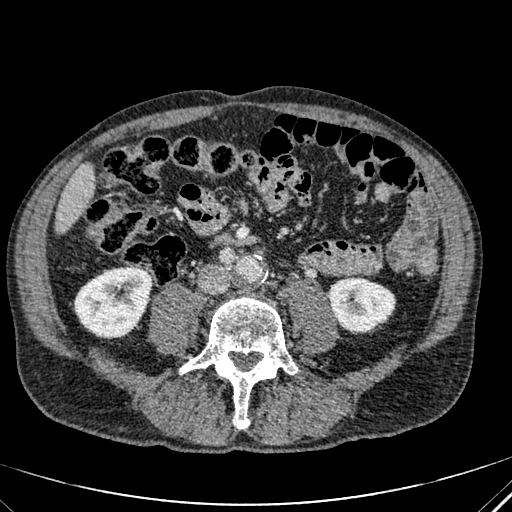 Liver, CT image
Kidney at [x1=75, y1=268, x2=151, y2=336], [x1=330, y1=279, x2=394, y2=330].
Liver at [x1=56, y1=164, x2=94, y2=231].